FLAIR MR.
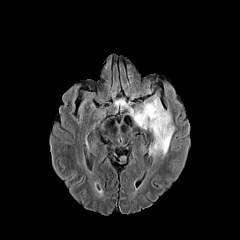
T1-weighted magnetic resonance.
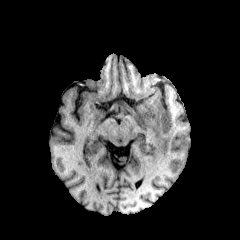
Post-contrast T1-weighted MRI.
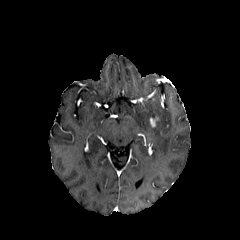
T2-weighted MRI.
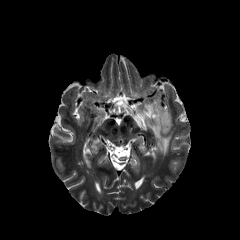
Edema: bounding box [126, 94, 174, 159].